512x512 px; CT scan slice
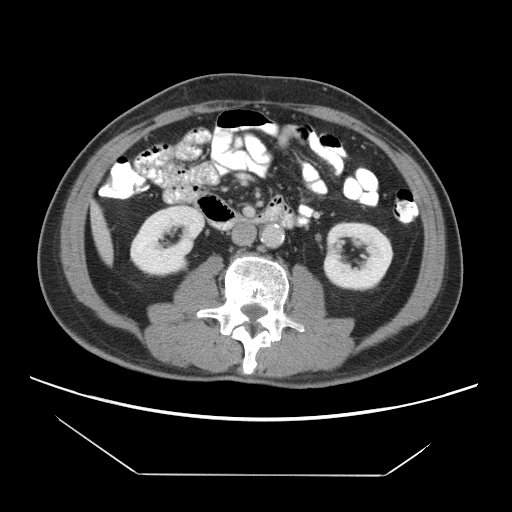 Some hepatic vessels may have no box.
Hepatic vessel = (x1=94, y1=211, x2=96, y2=214).